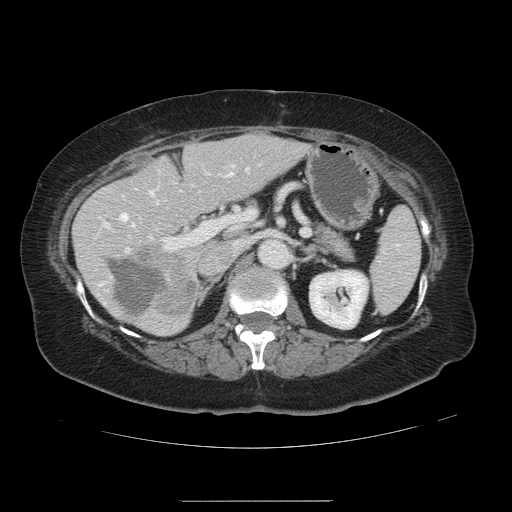 CT slice
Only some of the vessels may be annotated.
liver_tumor:
  - 109,244,193,315
hepatic_vessel:
  - 132,223,133,225
  - 125,247,129,252
  - 245,168,247,170
  - 230,163,233,167
  - 164,215,230,249
  - 205,172,208,173
  - 225,170,232,175
  - 156,201,158,203
  - 102,221,108,227
  - 149,235,151,239
  - 120,213,127,219
  - 148,189,154,194
  - 234,206,238,210